FLAIR magnetic resonance.
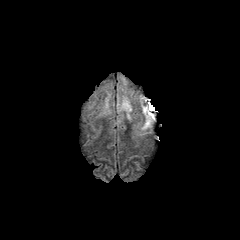
T1-weighted MR image.
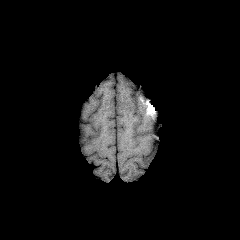
Post-contrast T1-weighted MR.
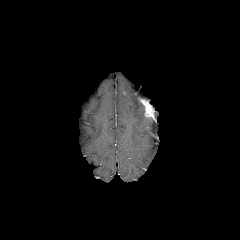
T2-weighted MR image.
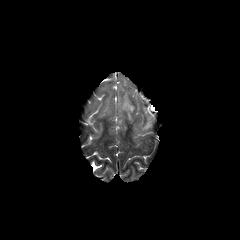
<segmentation>
  <edema>box(138, 119, 152, 131); box(102, 96, 111, 115); box(116, 90, 134, 120)</edema>
  <enhancing_tumor>box(144, 104, 153, 118)</enhancing_tumor>
</segmentation>